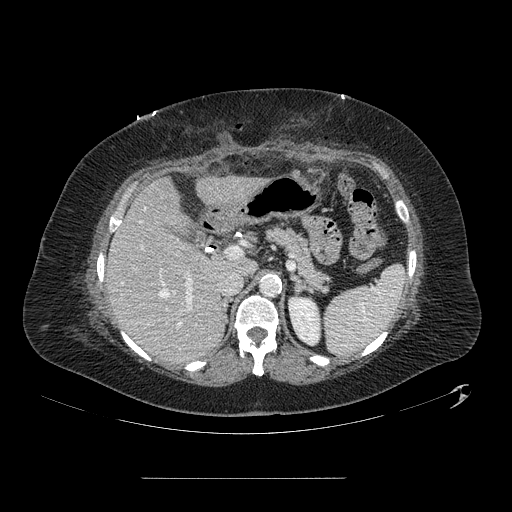
CT. 512x512 px.
pancreas:
  - [266,228,328,292]